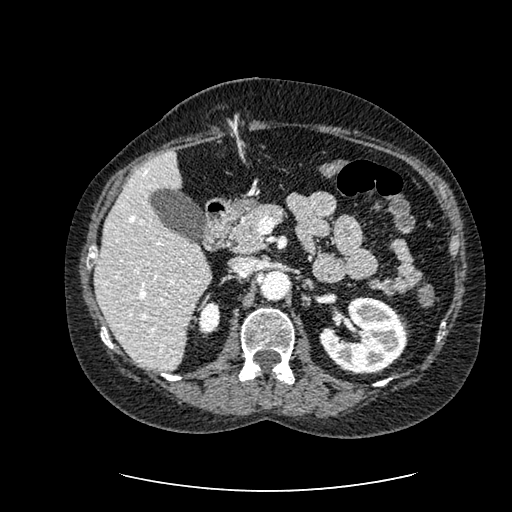 Abdomen; CT
liver: box=[95, 153, 211, 370] | kidney: box=[320, 298, 406, 372]; box=[199, 303, 219, 332]